Liver, CT
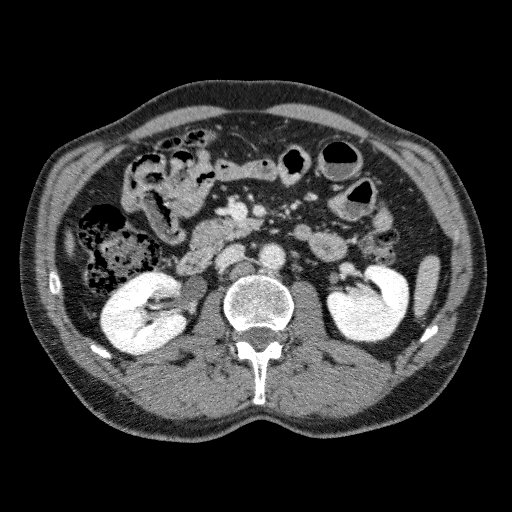
liver:
  - rect(65, 231, 74, 254)
kidney:
  - rect(328, 266, 407, 340)
  - rect(101, 273, 185, 354)